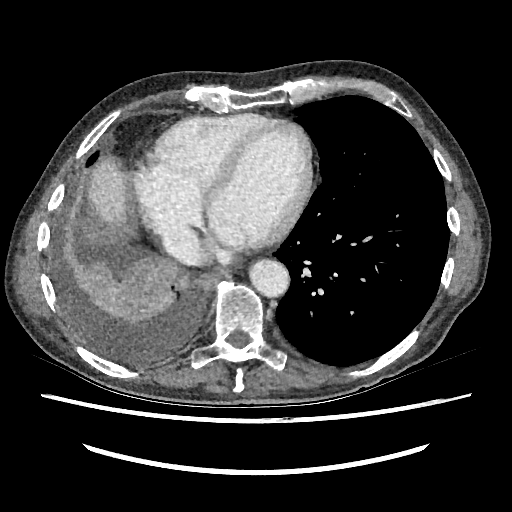 CT slice

liver: <box>89,159,126,222</box>